Head, Slice 99/155, Field of view 240 mm wide, 1.00 mm slice spacing
FLAIR MR.
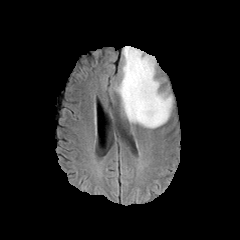
T1-weighted MRI.
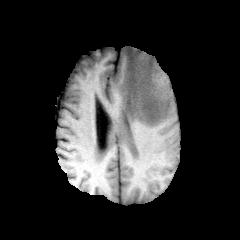
Post-contrast T1-weighted magnetic resonance.
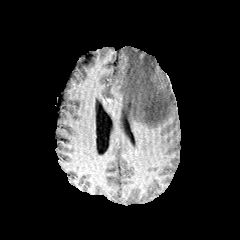
T2-weighted magnetic resonance.
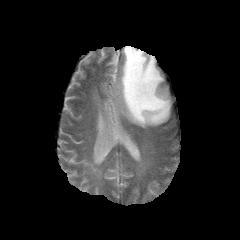
The edema is located at l=112, t=46, r=172, b=127.